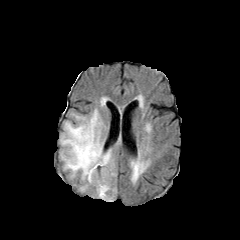
FLAIR MR image.
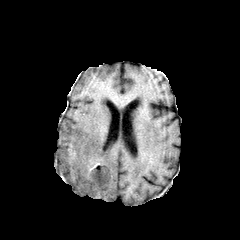
T1-weighted MRI of the same slice.
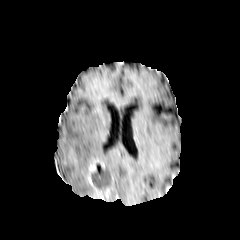
Post-contrast T1-weighted magnetic resonance of the same slice.
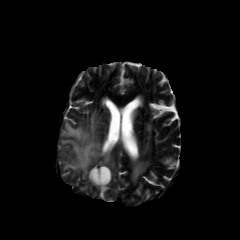
T2-weighted MR of the same slice.
Brain
The non-enhancing tumor core appears at (88,166,110,195). 2 edema regions are bounded by (133,162,143,177), (60,109,115,201).